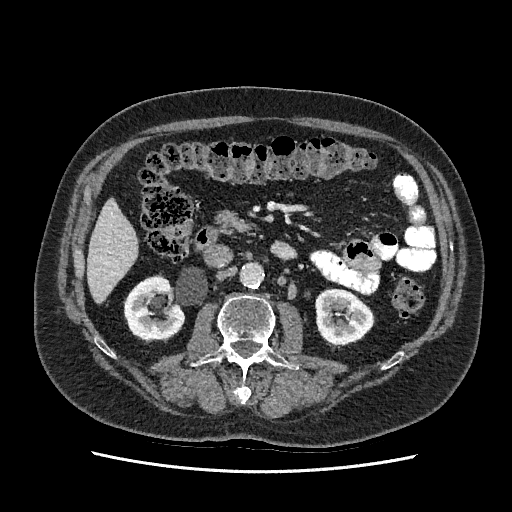 Computed tomography.
The liver is at bbox(88, 199, 137, 301). 2 kidney regions are located at bbox(316, 289, 372, 343); bbox(125, 277, 183, 338).